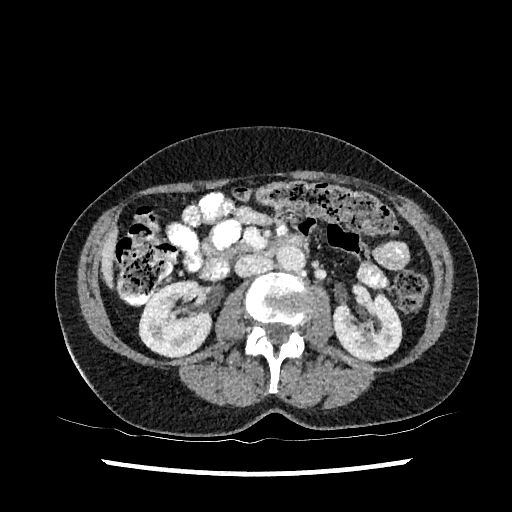 CT scan slice

• liver: <box>101,229,117,284</box>
• kidney: <box>334,296,401,359</box>, <box>140,282,210,356</box>